FLAIR magnetic resonance.
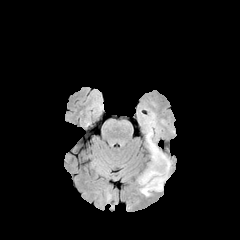
T1-weighted MR image.
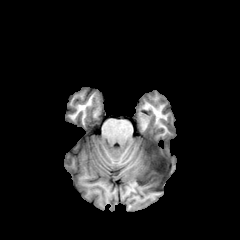
Post-contrast T1-weighted MR image.
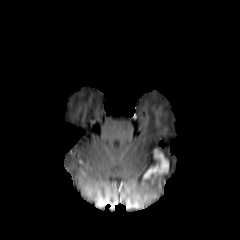
T2-weighted MR.
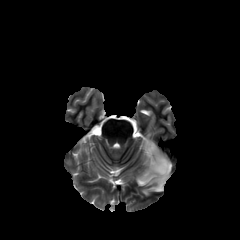
Image size 240x240. Head.
Edema: bounding box 137,126,171,195.
Non-enhancing tumor core: bounding box 151,157,159,166.
Enhancing tumor: bounding box 143,149,168,179.